Slice index 96
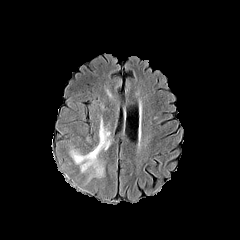
FLAIR MR.
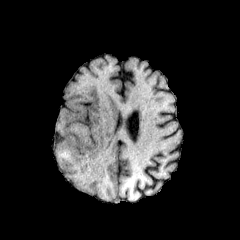
Same slice, T1-weighted magnetic resonance.
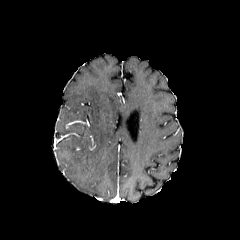
Post-contrast T1-weighted MR of the same slice.
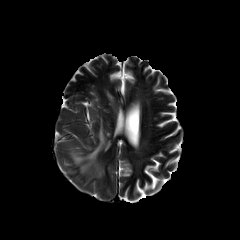
T2-weighted MRI.
Findings:
* edema: (left=71, top=118, right=109, bottom=178), (left=105, top=88, right=112, bottom=99)